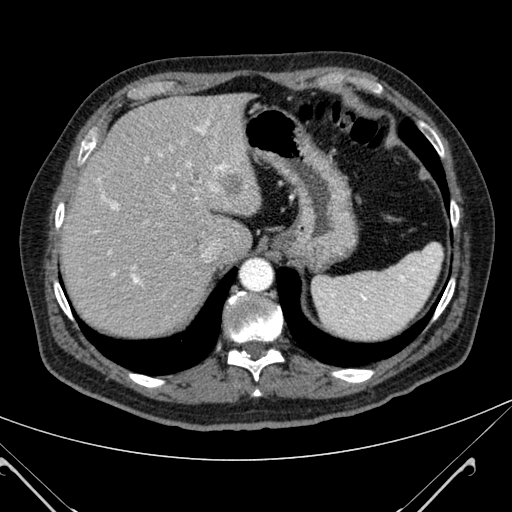 CT slice. Abdomen. 512x512.
Hepatic lesion: bounding box box(220, 174, 244, 194).
Liver: bounding box box(62, 90, 261, 338).